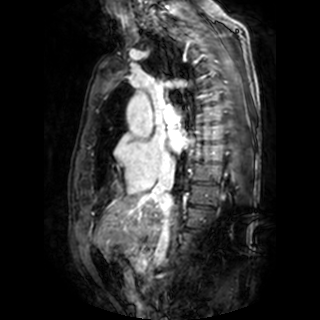 MR. Cardiac.

Annotated regions:
* left atrium: 171,130,190,153